Field of view 240 mm wide, 1.00 mm slice spacing | Image size 240x240 | Slice 83/155
FLAIR MR image.
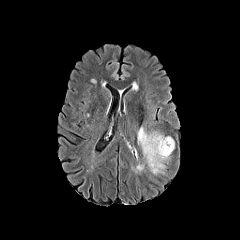
T1-weighted magnetic resonance.
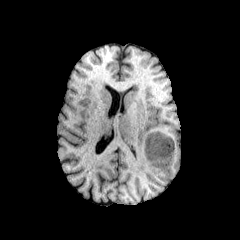
Post-contrast T1-weighted MR.
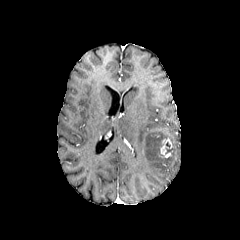
T2-weighted magnetic resonance.
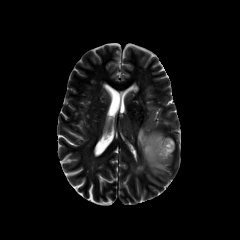
{
  "enhancing_tumor": [
    "left=159, top=139, right=173, bottom=157"
  ],
  "edema": [
    "left=138, top=127, right=174, bottom=174"
  ]
}